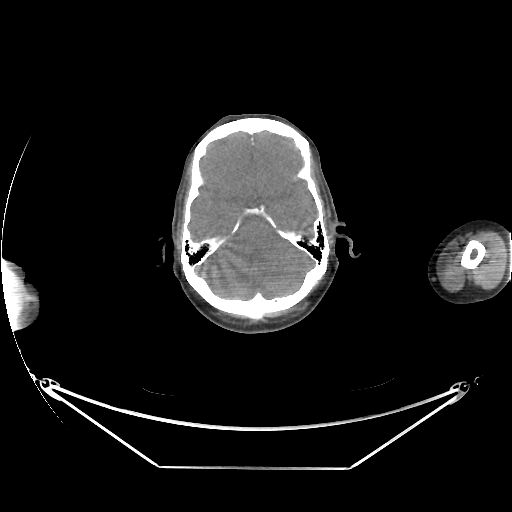 CT slice, Head
Brain = [188, 130, 318, 300].